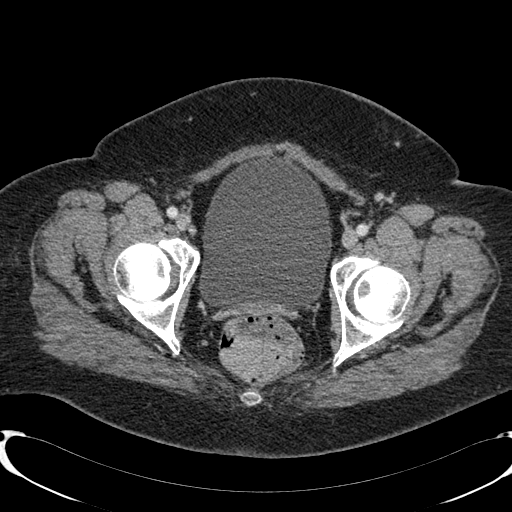

CT image
<segmentation>
  <urinary_bladder>rect(200, 153, 331, 308)</urinary_bladder>
</segmentation>